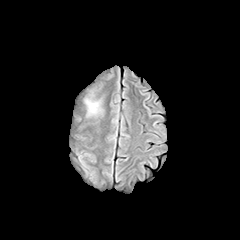
FLAIR magnetic resonance.
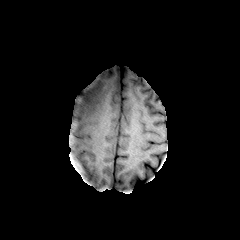
T1-weighted magnetic resonance.
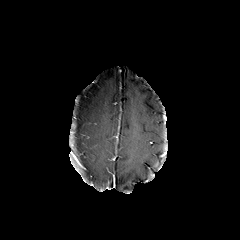
Post-contrast T1-weighted magnetic resonance of the same slice.
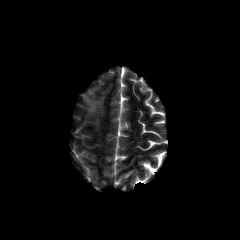
T2-weighted magnetic resonance of the same slice.
240x240
edema: 86:101:97:112